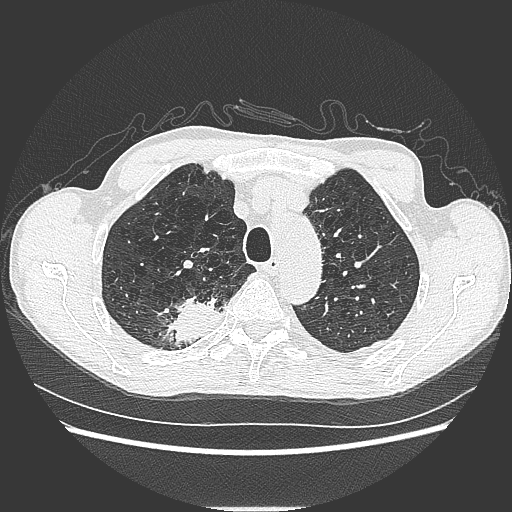
Chest. CT scan slice.

Lung tumor at region(156, 284, 231, 350).